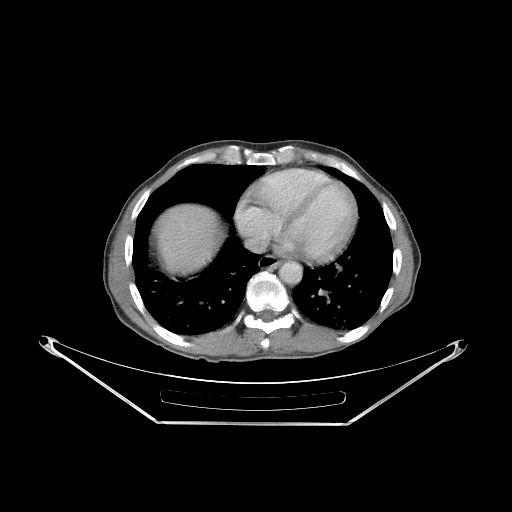 CT, Abdomen
{
  "bone": [
    "x1=125, y1=236, x2=132, y2=264",
    "x1=339, y1=326, x2=367, y2=342",
    "x1=154, y1=325, x2=189, y2=345",
    "x1=393, y1=249, x2=401, y2=274",
    "x1=383, y1=203, x2=395, y2=229",
    "x1=247, y1=153, x2=275, y2=164",
    "x1=245, y1=272, x2=293, y2=333",
    "x1=132, y1=191, x2=149, y2=218",
    "x1=381, y1=288, x2=392, y2=311",
    "x1=130, y1=284, x2=143, y2=312"
  ],
  "liver": [
    "x1=157, y1=206, x2=215, y2=271"
  ],
  "lung": [
    "x1=292, y1=168, x2=392, y2=329",
    "x1=133, y1=164, x2=267, y2=334"
  ]
}